Image size 512x512 | Slice 53 of 113 | CT scan slice
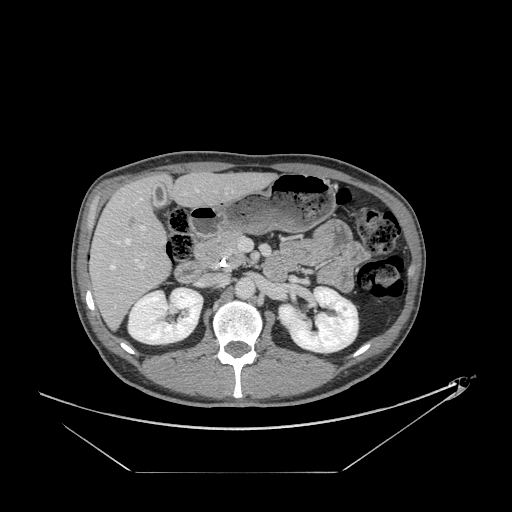
Pancreatic tumor — x1=220, y1=238, x2=237, y2=255.
Pancreas — x1=196, y1=235, x2=237, y2=260.